CT image, Liver 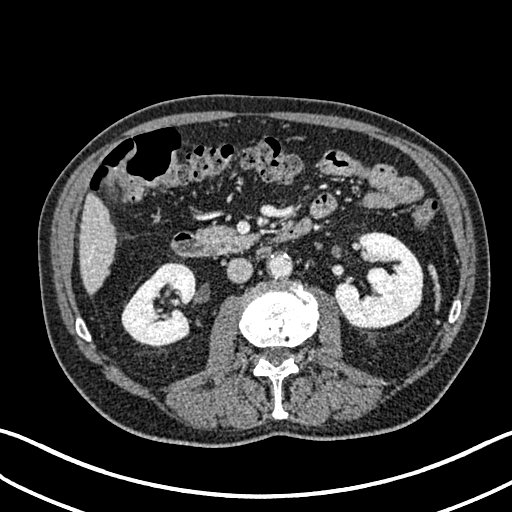 Annotated regions:
- liver: bbox(79, 194, 116, 292); bbox(120, 152, 132, 164)
- kidney: bbox(336, 233, 422, 327); bbox(122, 264, 194, 345)